FLAIR MR image.
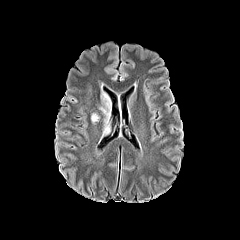
T1-weighted MRI.
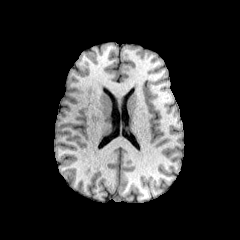
Post-contrast T1-weighted MR.
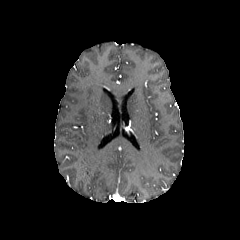
T2-weighted magnetic resonance.
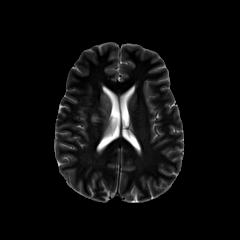
Head
Edema = <bbox>99, 86, 111, 135</bbox>, <bbox>91, 113, 100, 124</bbox>.